Image width 434 mm | CT | 512x512 px | Slice 561/605 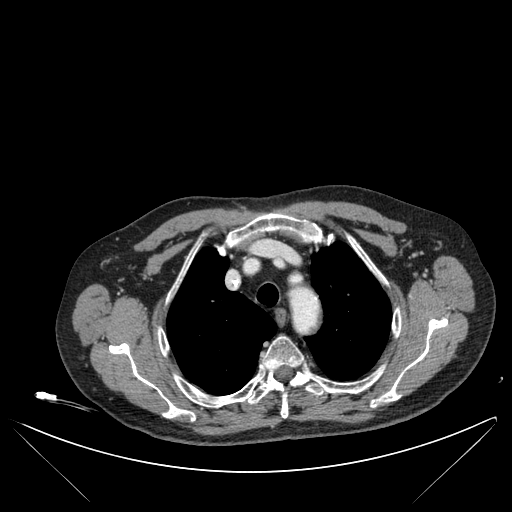

lung:
  - <bbox>167, 247, 276, 394</bbox>
  - <bbox>257, 284, 278, 305</bbox>
  - <bbox>305, 242, 391, 379</bbox>
bone:
  - <bbox>370, 318, 447, 407</bbox>
  - <bbox>226, 213, 324, 247</bbox>
  - <bbox>109, 343, 195, 420</bbox>
  - <bbox>174, 336, 384, 417</bbox>
  - <bbox>392, 308, 401, 336</bbox>
  - <bbox>218, 245, 225, 254</bbox>
  - <bbox>158, 328, 168, 355</bbox>
  - <bbox>326, 234, 333, 244</bbox>
  - <bbox>175, 250, 194, 287</bbox>
  - <bbox>348, 236, 386, 282</bbox>